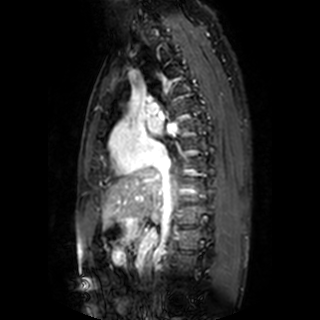 MRI, Image size 320x320
Left atrium: bounding box [x1=166, y1=122, x2=176, y2=133], [x1=146, y1=117, x2=162, y2=136].